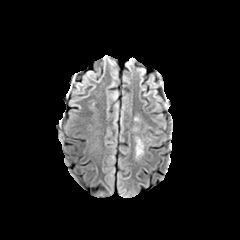
FLAIR MRI.
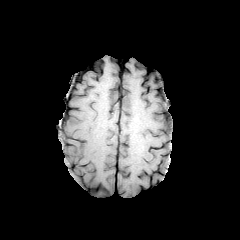
T1-weighted MR image.
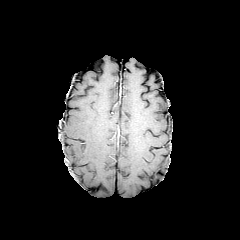
Post-contrast T1-weighted MR image.
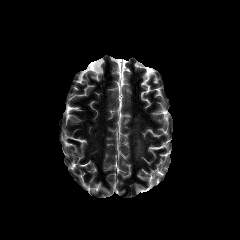
T2-weighted MR image.
Image size 240x240 | Brain
The edema is located at x1=136, y1=140, x2=142, y2=155.